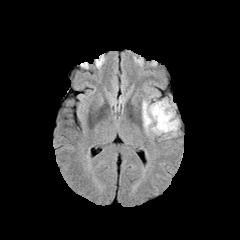
FLAIR MR.
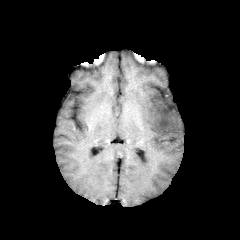
T1-weighted MR image.
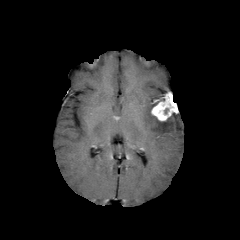
Post-contrast T1-weighted MR of the same slice.
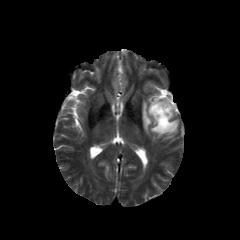
T2-weighted MR image.
Image size 240x240 | Head
Edema: (142,93,179,138).
Enhancing tumor: (150,93,178,121).